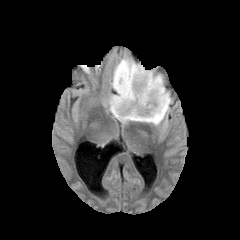
FLAIR MR image.
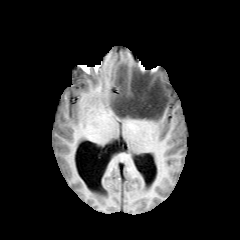
T1-weighted magnetic resonance.
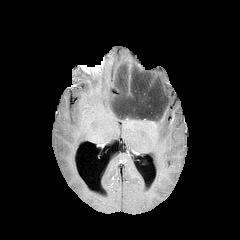
Same slice, post-contrast T1-weighted MRI.
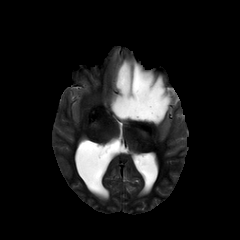
Same slice, T2-weighted MR.
240x240 px
Enhancing tumor: bounding box 127,64,133,98.
Edema: bounding box 107,56,173,127.
Non-enhancing tumor core: bounding box 112,64,169,120.